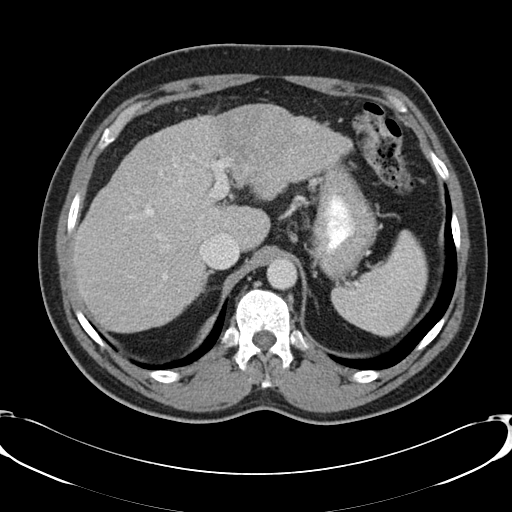

CT scan slice.
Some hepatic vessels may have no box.
The top 15 hepatic vessel regions (of 16) appear at 195, 158, 231, 197; 171, 199, 179, 203; 156, 198, 162, 202; 192, 198, 197, 204; 209, 209, 218, 214; 145, 205, 153, 215; 184, 203, 191, 208; 201, 197, 208, 207; 159, 168, 161, 175; 162, 274, 166, 279; 153, 233, 164, 239; 200, 246, 201, 251; 203, 174, 205, 177; 160, 245, 169, 252; 199, 215, 203, 218.